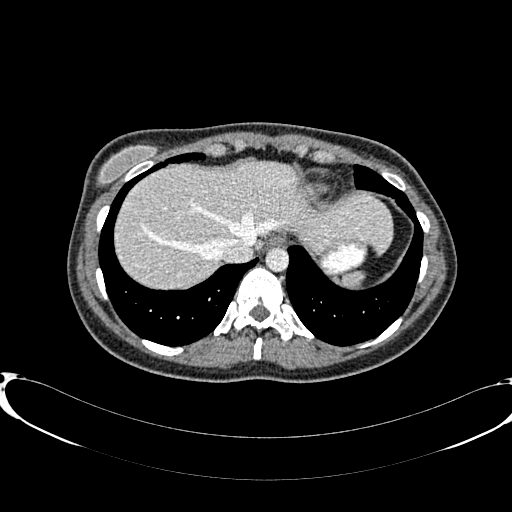
CT scan slice.
Liver: bbox=[115, 161, 392, 287].